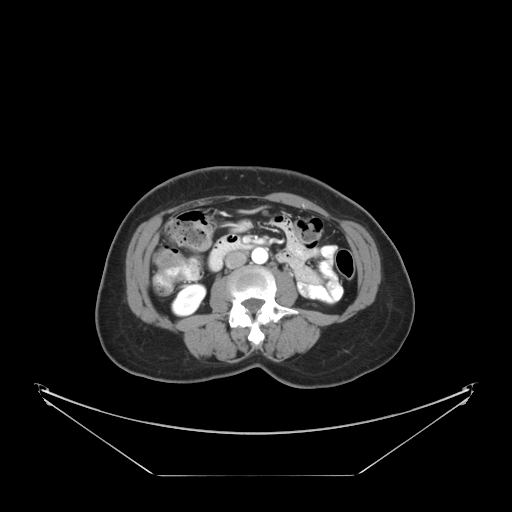

Image size 512x512, CT image
{"colon_tumor": ["(159,256,184,282)"]}